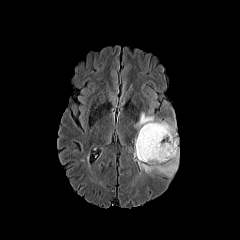
FLAIR MR image.
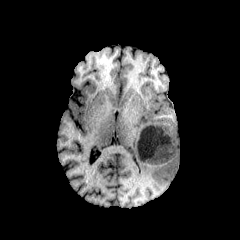
T1-weighted magnetic resonance of the same slice.
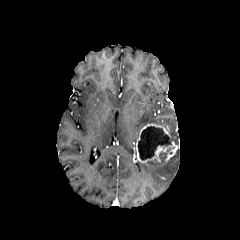
Same slice, post-contrast T1-weighted MR image.
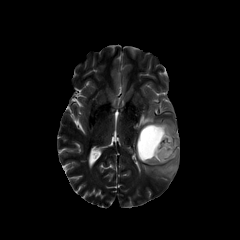
T2-weighted MR.
240x240. Brain.
edema:
  - region(138, 149, 178, 177)
  - region(133, 100, 177, 144)
non-enhancing_tumor_core:
  - region(160, 153, 167, 161)
  - region(137, 126, 171, 161)
enhancing_tumor:
  - region(136, 124, 176, 163)